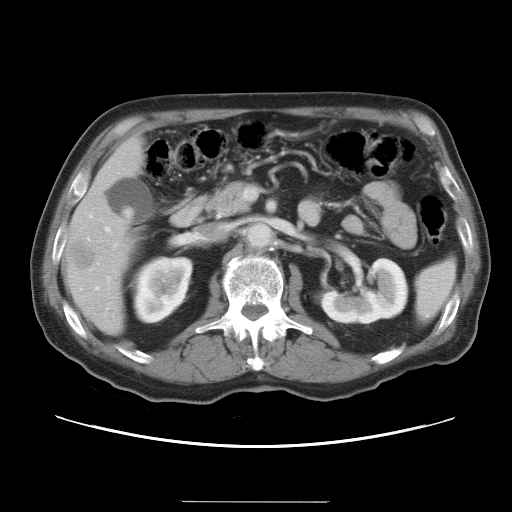
Abdomen; Computed tomography
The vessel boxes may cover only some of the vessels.
The liver tumor appears at [x1=69, y1=242, x2=95, y2=268]. 3 hepatic vessel regions are bounded by [x1=79, y1=288, x2=81, y2=290], [x1=104, y1=227, x2=109, y2=231], [x1=113, y1=243, x2=117, y2=247].